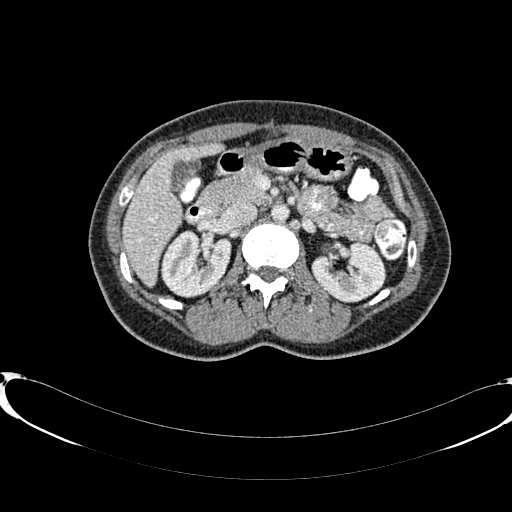

CT image

{
  "liver": [
    {"x1": 123, "y1": 144, "x2": 222, "y2": 285}
  ],
  "kidney": [
    {"x1": 163, "y1": 232, "x2": 229, "y2": 295},
    {"x1": 313, "y1": 244, "x2": 383, "y2": 300}
  ]
}